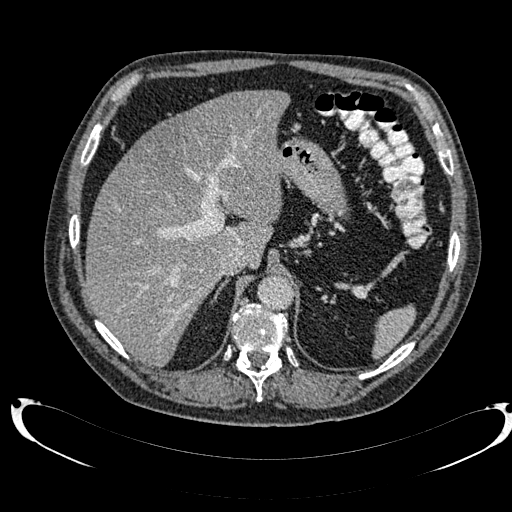
Image size 512x512 | CT scan slice

Liver — bbox(86, 90, 289, 366).
Focal liver lesion — bbox(132, 98, 235, 201).